Slice index 34, Abdomen, CT image

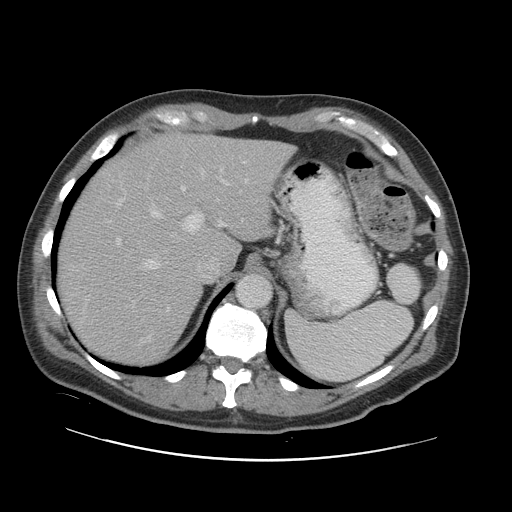

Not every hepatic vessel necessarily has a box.
Hepatic vessel: bounding box [117, 196, 124, 205], [116, 238, 120, 244], [151, 211, 160, 217], [184, 214, 203, 233], [181, 186, 185, 190], [218, 221, 225, 226], [132, 301, 134, 307], [220, 178, 227, 183], [221, 168, 222, 170].